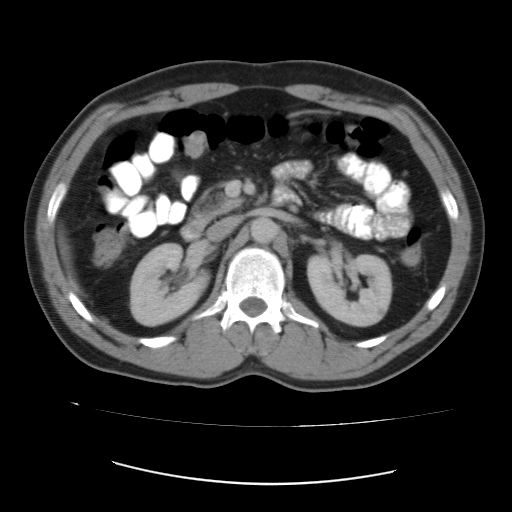

CT slice
- colon tumor: box(402, 244, 420, 265)